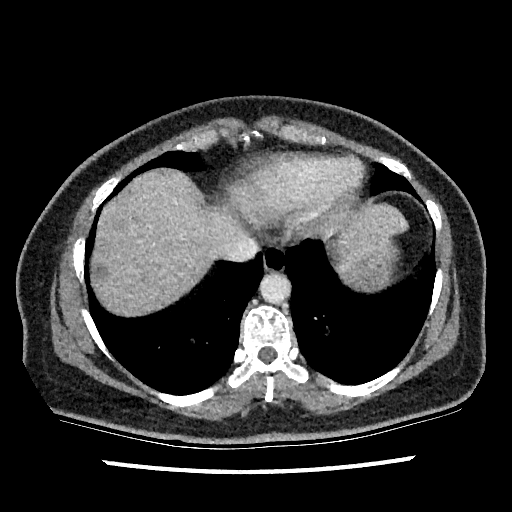
Computed tomography. 512x512 px.
* focal liver lesion: [95, 266, 107, 277]
* liver: [234, 188, 266, 224], [338, 205, 406, 261], [92, 169, 244, 313]